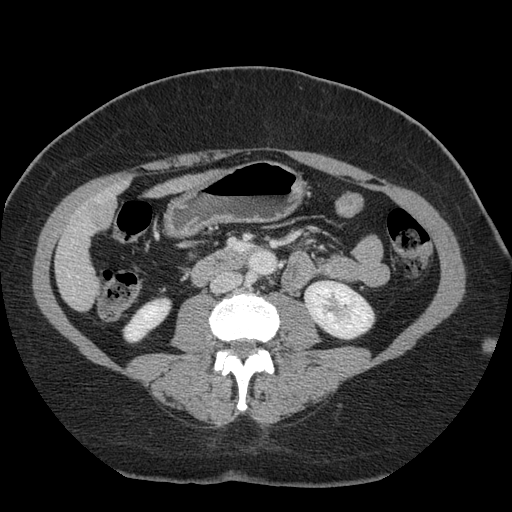

CT image.
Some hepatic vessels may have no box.
The liver tumor lies within [84,203,109,226]. The hepatic vessel is bounded by [69,275,70,277].